FLAIR MRI.
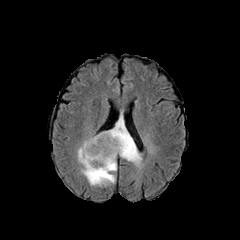
T1-weighted MR image.
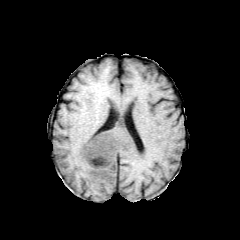
Post-contrast T1-weighted MR image.
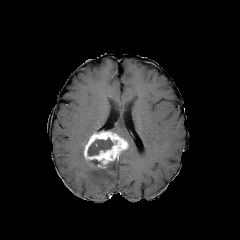
T2-weighted MRI.
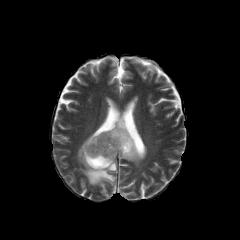
Head
The non-enhancing tumor core is at box=[88, 138, 112, 155]. The enhancing tumor appears at box=[83, 130, 129, 168]. 2 edema regions appear at box=[111, 110, 143, 166]; box=[77, 133, 117, 187].